FLAIR MR.
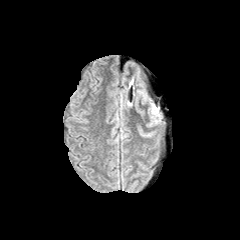
T1-weighted MRI.
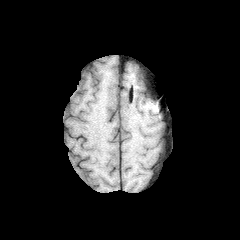
Post-contrast T1-weighted MRI.
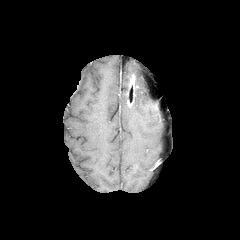
T2-weighted MR.
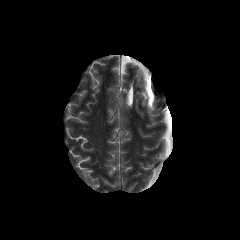
240x240 px; Brain
{"edema": ["(x1=148, y1=106, x2=156, y2=118)", "(x1=128, y1=78, x2=150, y2=104)"]}